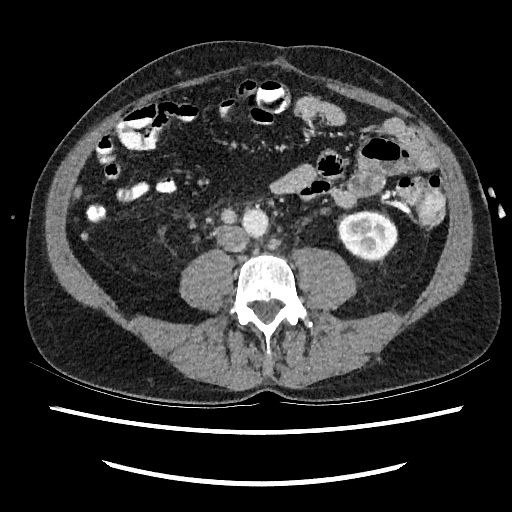 512x512 | Computed tomography | Abdomen

kidney: (left=339, top=212, right=396, bottom=258)